Slice 19 of 83. 512x512 px. Field of view 321 mm wide, 2.50 mm slice spacing. CT scan slice.

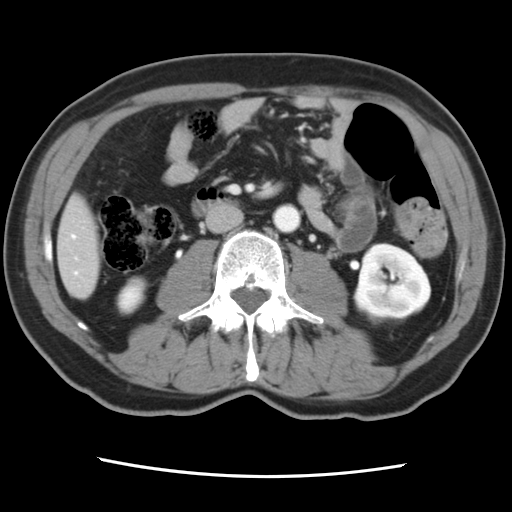
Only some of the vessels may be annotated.
Hepatic vessel = (left=72, top=235, right=75, bottom=238), (left=74, top=271, right=76, bottom=274).